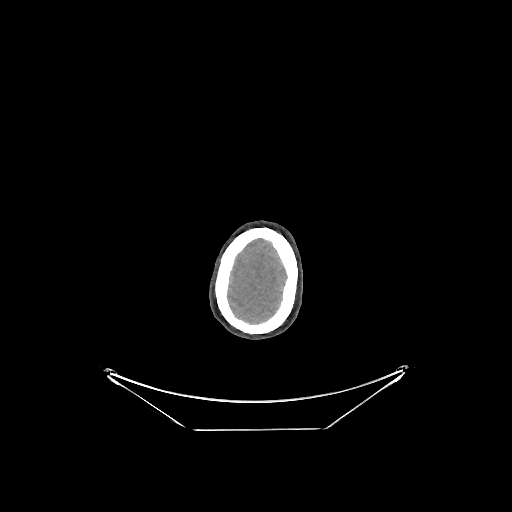
CT image

Annotated regions:
* brain: 227 238 286 324